FLAIR MRI.
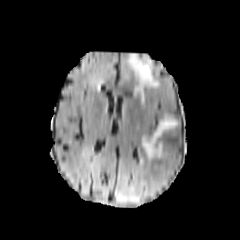
T1-weighted MR.
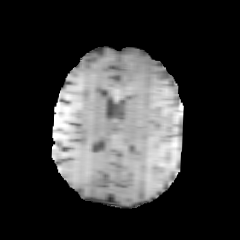
Post-contrast T1-weighted MR.
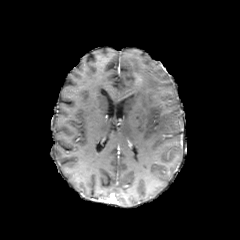
T2-weighted MR image.
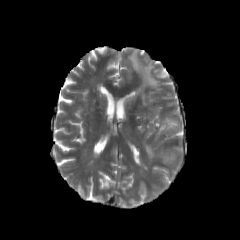
Head, 240x240 px
Edema: bounding box left=127, top=51, right=161, bottom=104; left=141, top=116, right=178, bottom=158.